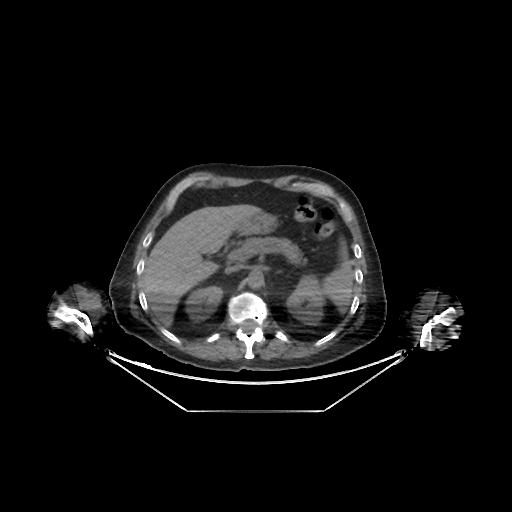
Computed tomography

<segmentation>
  <kidney>rect(184, 285, 225, 322); rect(287, 277, 328, 325)</kidney>
  <liver>rect(141, 205, 269, 326)</liver>
</segmentation>